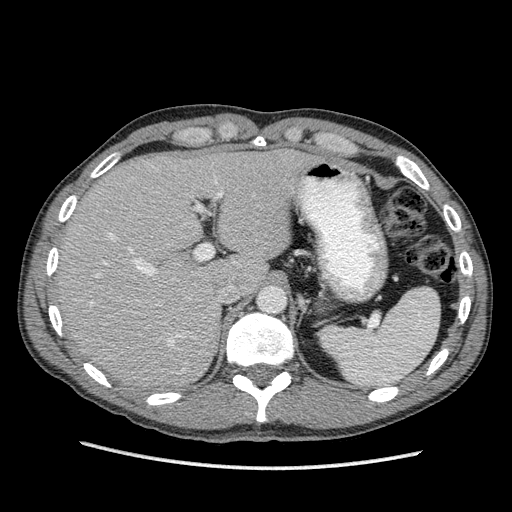
CT image | 512x512 px
The liver lies within [54,147,327,393].